FLAIR MR image.
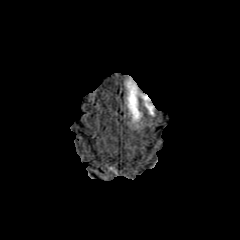
T1-weighted MR.
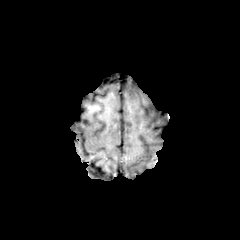
Post-contrast T1-weighted magnetic resonance.
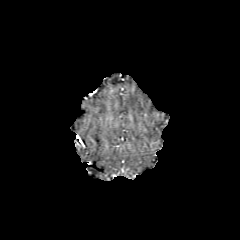
T2-weighted MR image.
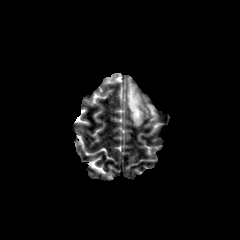
Annotated regions:
• edema: bbox(146, 103, 153, 115); bbox(127, 80, 140, 121)